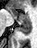 MR; 37x48

The posterior hippocampus is located at 17:22:30:35. 2 anterior hippocampus regions are located at 8:7:16:19, 17:14:29:21.